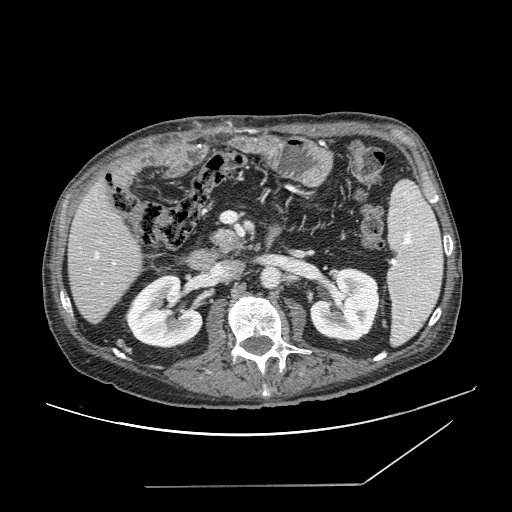

Computed tomography | Abdomen

Pancreatic tumor = [x1=227, y1=239, x2=239, y2=249].
Pancreas = [x1=214, y1=229, x2=240, y2=251].